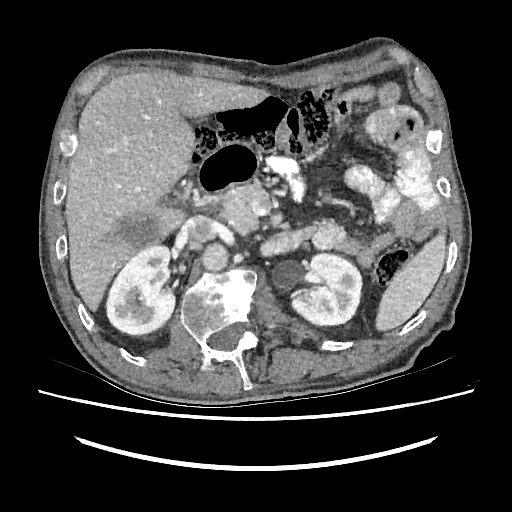

CT slice | 512x512
liver lesion: (111, 212, 161, 250) | kidney: (292, 254, 361, 324), (107, 246, 174, 334) | liver: (66, 71, 265, 311)